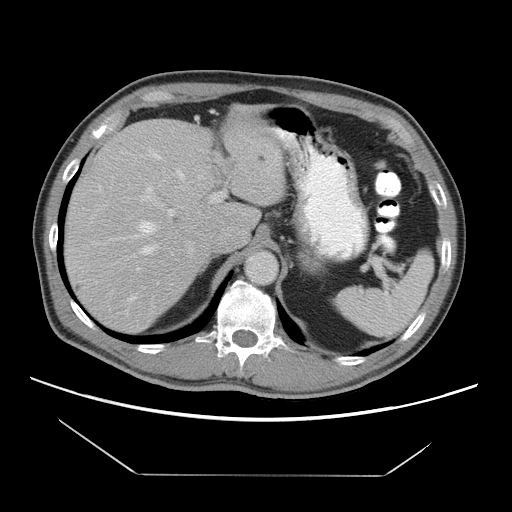
Liver | 512x512 px | CT scan slice
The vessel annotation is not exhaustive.
partial: true
hepatic_vessel:
  # 15 of 17 shown
  - 177 170 183 179
  - 97 185 101 191
  - 128 296 135 301
  - 133 254 135 256
  - 207 193 221 203
  - 130 221 155 237
  - 274 153 277 160
  - 148 148 160 159
  - 196 210 203 214
  - 141 245 158 254
  - 140 187 152 200
  - 262 166 270 172
  - 137 269 140 271
  - 168 210 173 215
  - 160 204 163 206